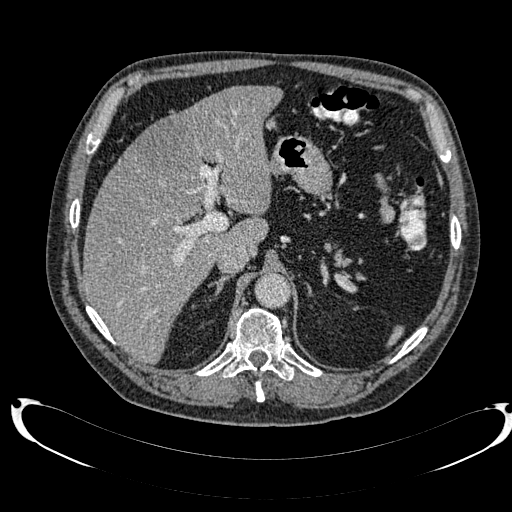
CT scan slice.
Liver = 82 86 283 364.
Liver lesion = 136 118 193 175.